512x512 px | CT | Abdomen

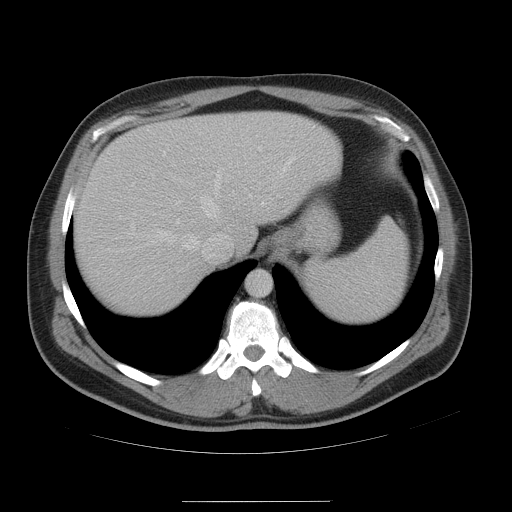
The spleen appears at [x1=305, y1=220, x2=407, y2=322].